Image size 240x240, Head
FLAIR MR.
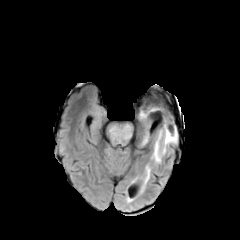
T1-weighted MR image.
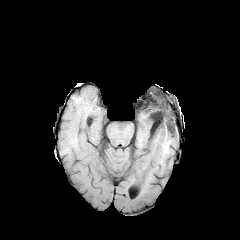
Post-contrast T1-weighted MR.
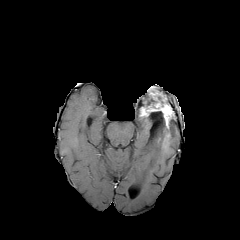
T2-weighted MRI.
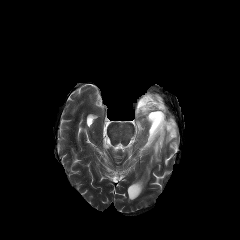
2 non-enhancing tumor core regions appear at x1=144 y1=100 x2=158 y2=105, x1=144 y1=110 x2=172 y2=145. The enhancing tumor is located at x1=139 y1=102 x2=171 y2=128. 2 edema regions appear at x1=150 y1=125 x2=177 y2=163, x1=139 y1=166 x2=151 y2=193.